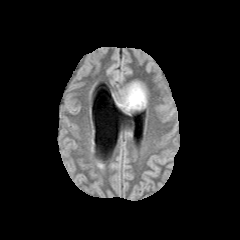
FLAIR MR.
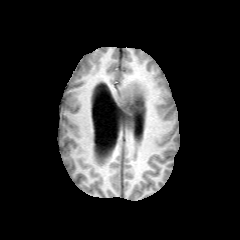
Same slice, T1-weighted magnetic resonance.
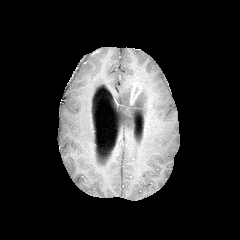
Post-contrast T1-weighted magnetic resonance.
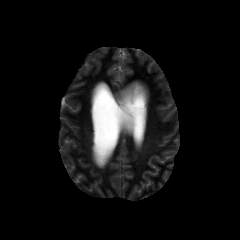
T2-weighted magnetic resonance of the same slice.
Head
The enhancing tumor lies within l=128, t=83, r=141, b=107. The non-enhancing tumor core is bounded by l=132, t=96, r=143, b=111. The edema appears at l=112, t=78, r=149, b=114.